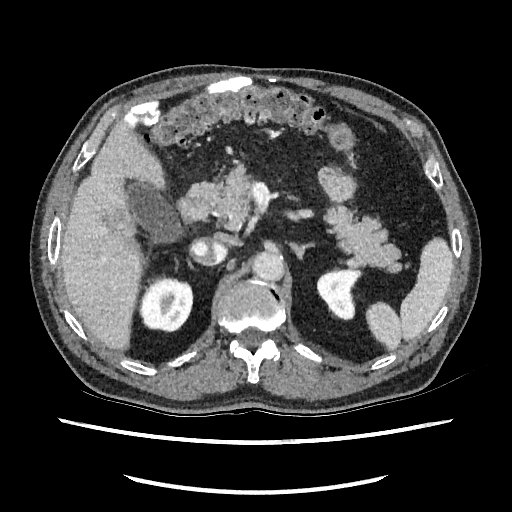
Abdomen | CT scan slice | 512x512

Liver: bounding box box(63, 122, 163, 348).
Focal liver lesion: bounding box box(103, 211, 123, 230); box(127, 236, 139, 255).
Kidney: bounding box box(316, 269, 360, 319); box(140, 277, 192, 331).